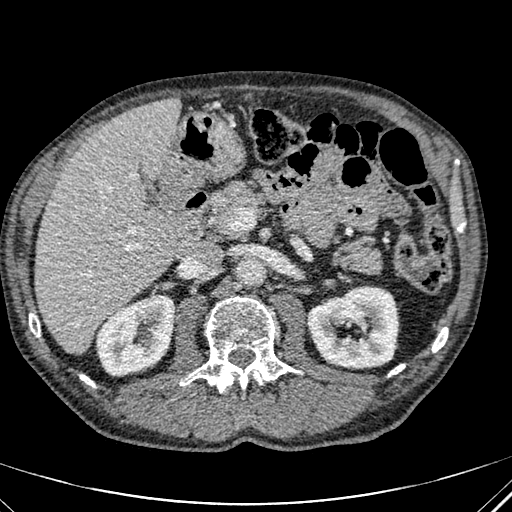 CT image; Liver
2 kidney regions are bounded by x1=308 y1=287 x2=397 y2=367, x1=97 y1=296 x2=173 y2=374. The liver is bounded by x1=34 y1=98 x2=194 y2=354.